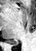 Image size 36x51 | Magnetic resonance
The posterior hippocampus is located at left=13, top=42, right=17, bottom=44.